CT scan slice | Abdomen | 512x512 px | Slice 74 of 164
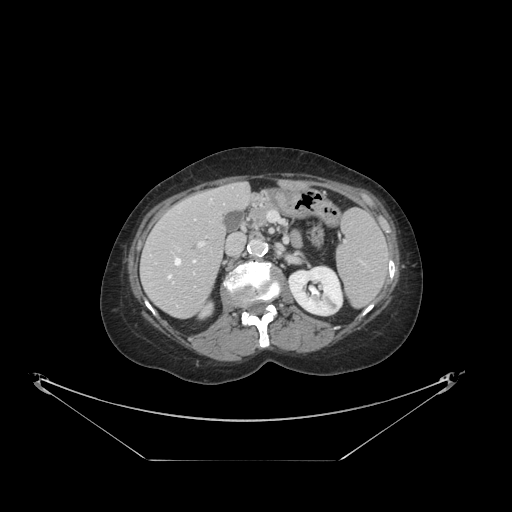

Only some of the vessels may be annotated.
Hepatic vessel: bounding box <box>193,260,195,261</box>, <box>175,258,180,264</box>, <box>267,210,281,222</box>, <box>167,275,170,278</box>, <box>198,242,203,246</box>.